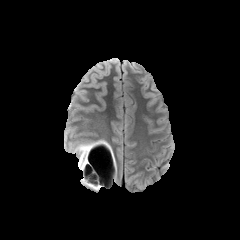
FLAIR MRI.
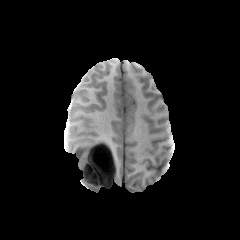
T1-weighted MR of the same slice.
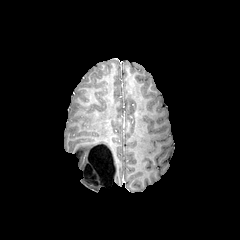
Post-contrast T1-weighted magnetic resonance.
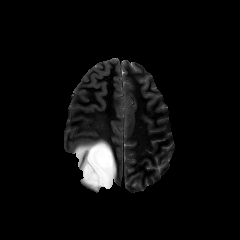
Same slice, T2-weighted MRI.
Head; 240x240
Annotated regions:
- non-enhancing tumor core: 75 144 106 186
- edema: 82 178 99 190, 73 140 104 151, 78 156 85 175